Field of view 310 mm wide, 2.50 mm slice spacing; Slice index 56; CT slice
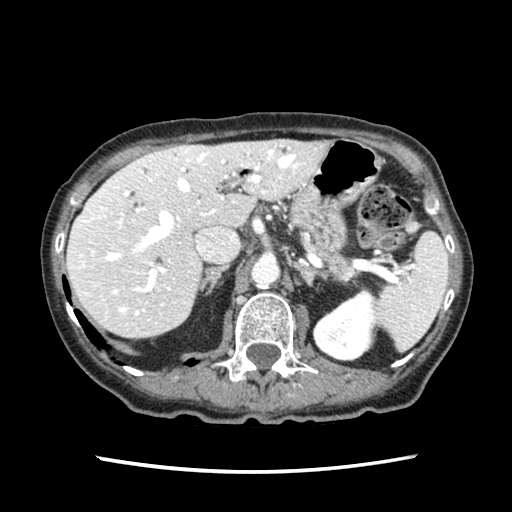
pancreas:
  - 310, 246, 353, 278